CT | Slice 361 of 696

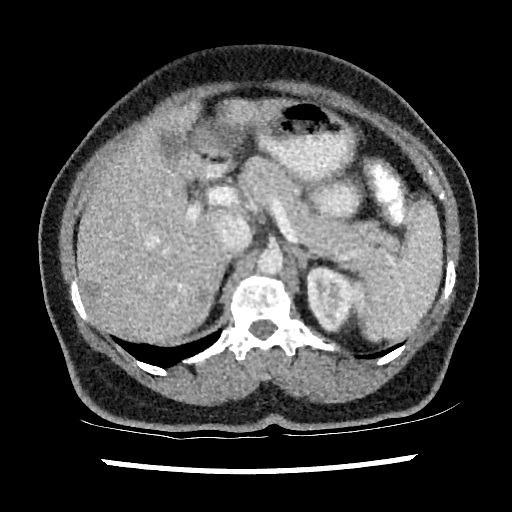

The kidney appears at 308:268:364:329. 2 liver lesion regions are bounded by 198:291:208:302, 85:282:100:299. 2 liver regions are located at 227:100:288:128, 77:105:229:341.